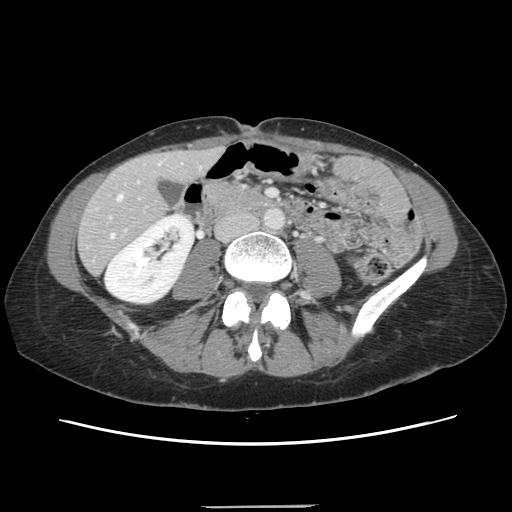
Liver. Image size 512x512. CT.

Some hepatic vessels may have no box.
- hepatic vessel: {"x1": 117, "y1": 194, "x2": 121, "y2": 200}, {"x1": 110, "y1": 233, "x2": 113, "y2": 237}